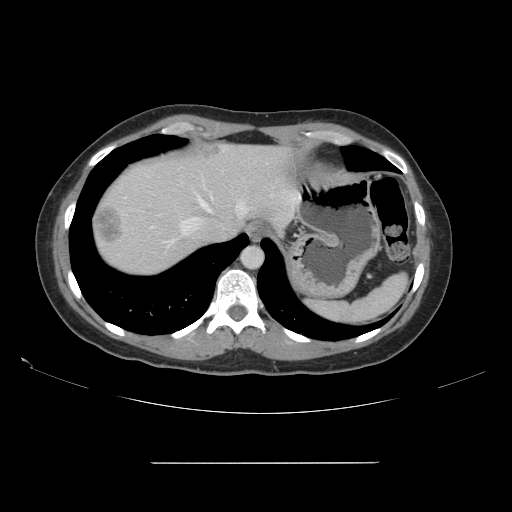

CT slice. Abdomen.
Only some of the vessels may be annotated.
Liver tumor = bbox=[197, 147, 219, 158]; bbox=[96, 205, 122, 246].
Hepatic vessel = bbox=[198, 198, 210, 210]; bbox=[180, 218, 202, 235]; bbox=[236, 202, 246, 215]; bbox=[165, 240, 174, 247]; bbox=[211, 195, 212, 198].